CT slice; 512x512 px

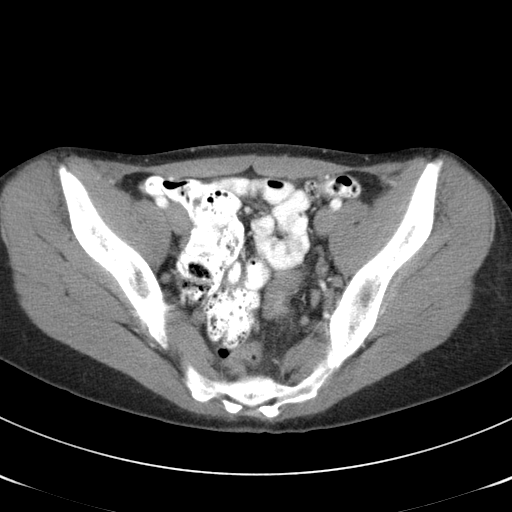

Colon tumor — l=262, t=270, r=302, b=319.